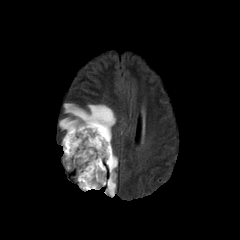
FLAIR MR image.
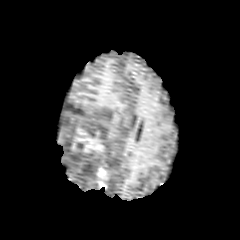
Same slice, T1-weighted MR.
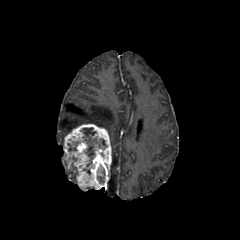
Post-contrast T1-weighted MR of the same slice.
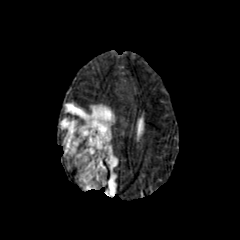
T2-weighted magnetic resonance.
Brain
Non-enhancing tumor core: bounding box 84, 128, 93, 135; 86, 146, 94, 157.
Enhancing tumor: bounding box 62, 122, 112, 191.
Edema: bounding box 104, 152, 117, 197; 59, 103, 115, 137.